FLAIR magnetic resonance.
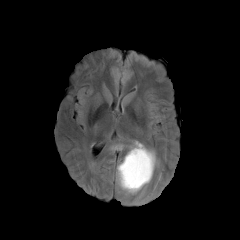
T1-weighted magnetic resonance.
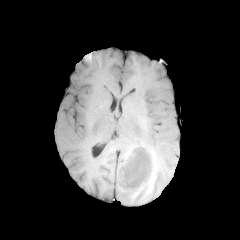
Post-contrast T1-weighted MR image.
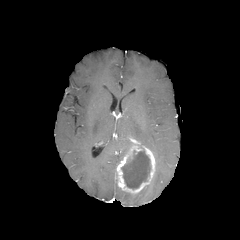
T2-weighted MRI.
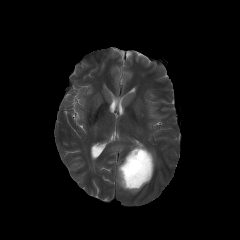
Head; Image size 240x240
enhancing_tumor:
  - rect(115, 146, 156, 193)
non-enhancing_tumor_core:
  - rect(121, 150, 150, 189)
edema:
  - rect(147, 147, 159, 166)
  - rect(129, 139, 144, 148)